FLAIR magnetic resonance.
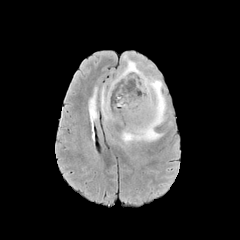
T1-weighted magnetic resonance.
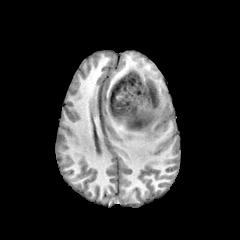
Post-contrast T1-weighted MRI.
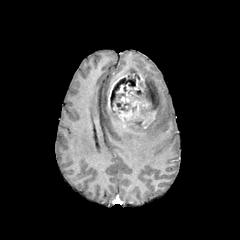
T2-weighted MR.
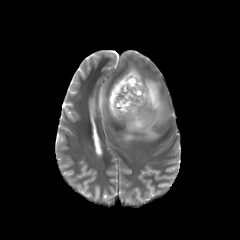
Findings:
- edema: 89:88:98:141, 101:86:122:122, 121:52:166:142
- non-enhancing tumor core: 110:74:154:126
- enhancing tumor: 108:75:126:108, 118:110:133:122, 131:100:140:118